Head.
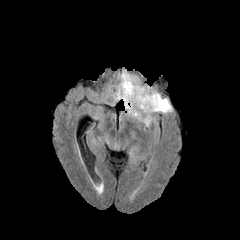
FLAIR magnetic resonance.
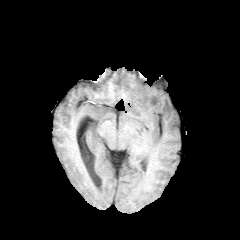
Same slice, T1-weighted MRI.
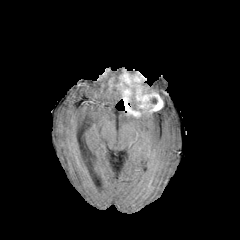
Post-contrast T1-weighted MR of the same slice.
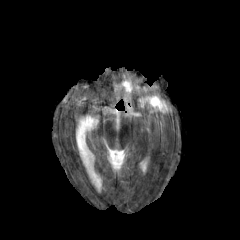
Same slice, T2-weighted MRI.
Edema: x1=111 y1=83 x2=122 y2=101, x1=124 y1=86 x2=172 y2=129.
Enhancing tumor: x1=116 y1=70 x2=163 y2=117.
Non-enhancing tumor core: x1=148 y1=97 x2=157 y2=104.